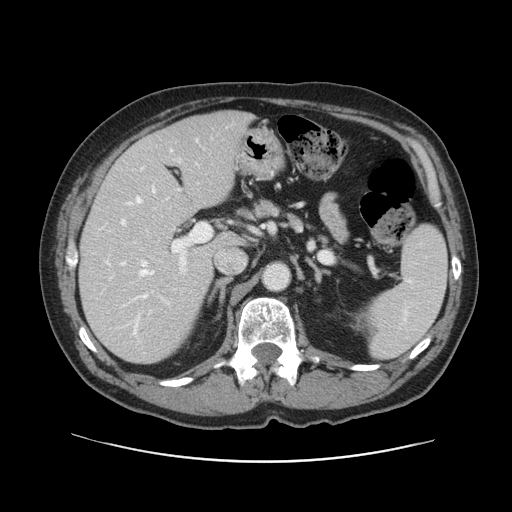
Computed tomography
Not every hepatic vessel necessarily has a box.
Hepatic vessel at bbox(127, 203, 131, 204); bbox(152, 187, 154, 191); bbox(122, 220, 125, 224); bbox(140, 261, 153, 275); bbox(170, 149, 171, 151); bbox(141, 168, 142, 169); bbox(133, 295, 146, 299); bbox(133, 319, 138, 334); bbox(135, 197, 140, 202); bbox(121, 262, 124, 264); bbox(106, 261, 108, 263).